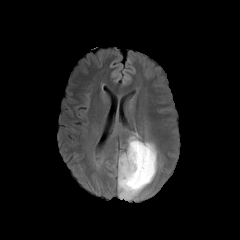
FLAIR magnetic resonance.
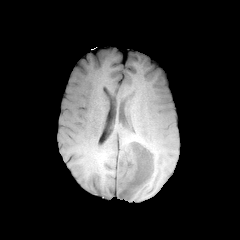
T1-weighted MR.
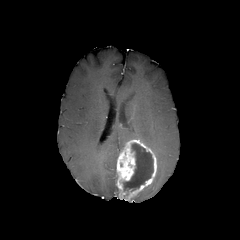
Same slice, post-contrast T1-weighted MR.
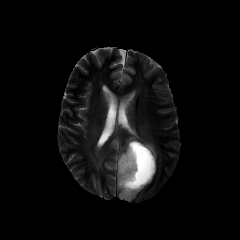
T2-weighted MR image of the same slice.
240x240 px | Head
enhancing tumor: 116 140 156 200 | edema: 113 152 118 180, 126 128 158 167 | non-enhancing tumor core: 124 143 152 190